CT scan slice

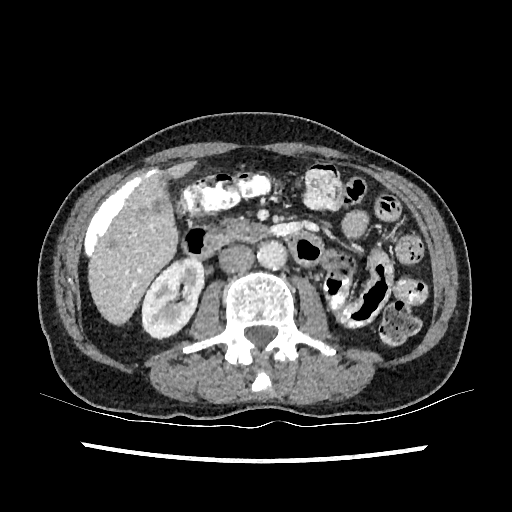

2 liver lesion regions appear at 138:208:146:215, 151:198:168:214. The liver appears at 90:162:196:323. The kidney is bounded by 142:259:203:338.